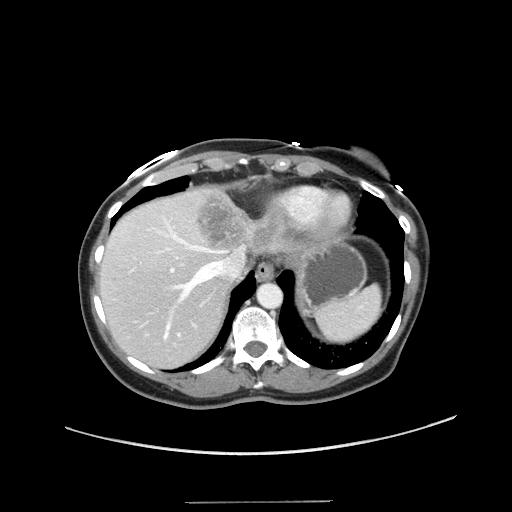

CT scan slice

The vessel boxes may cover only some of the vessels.
Annotated regions:
- liver tumor: 194, 193, 282, 252
- hepatic vessel: 171, 268, 173, 270; 191, 247, 210, 251; 164, 323, 169, 339; 176, 246, 244, 297; 173, 234, 186, 244